Computed tomography 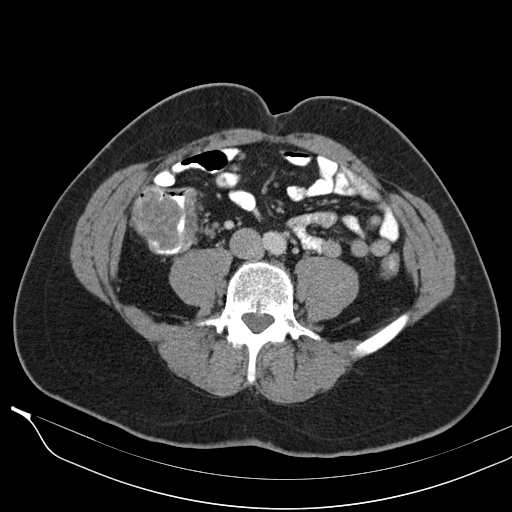
{
  "colon_tumor": [
    "133,189,196,252"
  ]
}